CT image, 512x512 px, Liver
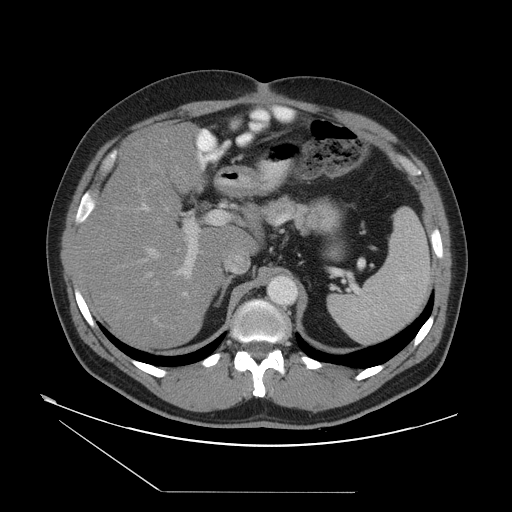 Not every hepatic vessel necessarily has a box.
Hepatic vessel: 174 237 199 278, 146 248 158 258, 165 208 167 210, 164 141 165 142, 145 273 152 277, 155 283 157 285, 196 151 203 169, 137 204 148 211, 153 317 155 321, 182 292 187 295, 196 141 196 145.